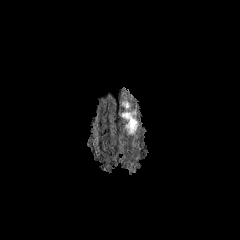
FLAIR MR.
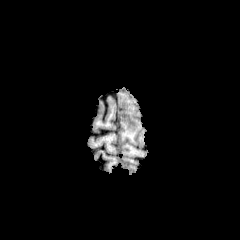
T1-weighted magnetic resonance of the same slice.
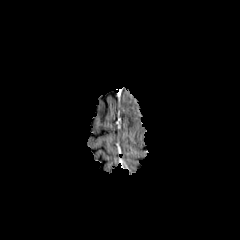
Same slice, post-contrast T1-weighted magnetic resonance.
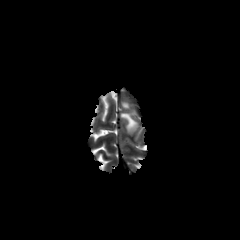
T2-weighted MR of the same slice.
Image size 240x240
<segmentation>
  <edema>(122, 102, 138, 134)</edema>
</segmentation>